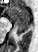

38x52. Medial temporal lobe. MR image. anterior_hippocampus:
  - x1=8, y1=6, x2=29, y2=22
posterior_hippocampus:
  - x1=16, y1=23, x2=28, y2=35